FLAIR MR.
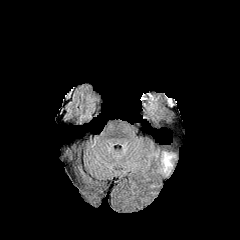
T1-weighted magnetic resonance.
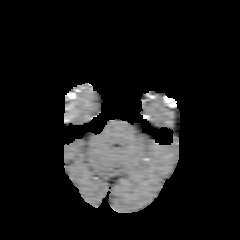
Post-contrast T1-weighted magnetic resonance.
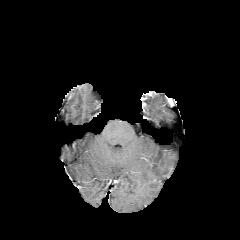
T2-weighted MR.
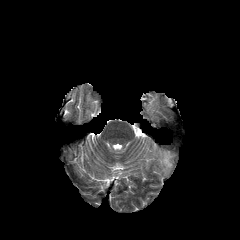
Brain
• edema: [160,151,177,175], [144,95,158,115]